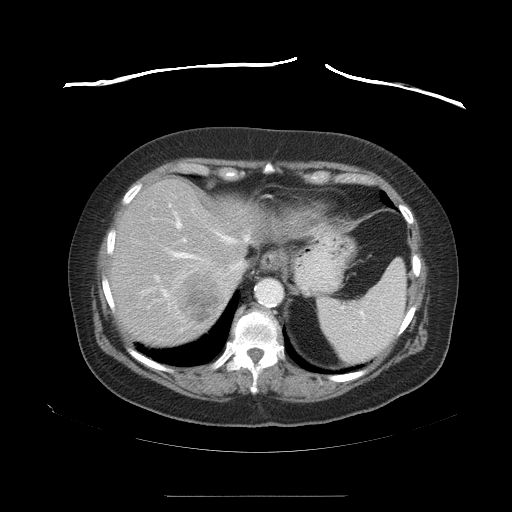 512x512; CT
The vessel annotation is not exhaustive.
<segmentation>
  <hepatic_vessel>bbox(173, 212, 181, 228); bbox(217, 233, 249, 244); bbox(179, 238, 185, 242); bbox(226, 259, 244, 279); bbox(141, 288, 153, 295); bbox(165, 248, 196, 258); bbox(169, 204, 170, 206); bbox(154, 289, 168, 300); bbox(155, 276, 159, 282)</hepatic_vessel>
  <liver_tumor>bbox(172, 269, 225, 326)</liver_tumor>
</segmentation>